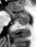 Medial temporal lobe, MRI
Segmented structures:
• posterior hippocampus: (12, 17, 29, 25)
• anterior hippocampus: (10, 12, 29, 16)